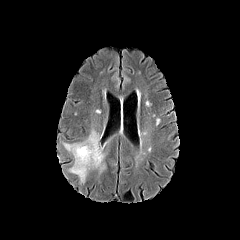
FLAIR MRI.
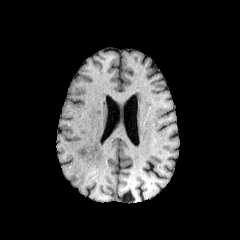
T1-weighted MR image.
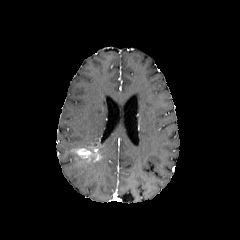
Post-contrast T1-weighted MRI.
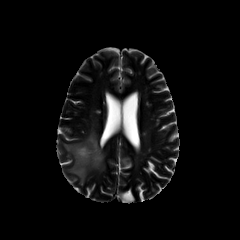
T2-weighted MRI.
The enhancing tumor is at [x1=74, y1=145, x2=102, y2=162]. The edema is bounded by [x1=63, y1=129, x2=105, y2=183].